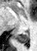
MR; 37x51
Posterior hippocampus: box=[15, 32, 28, 43].